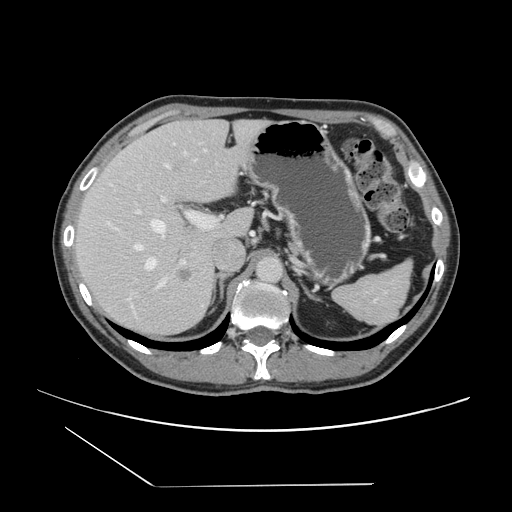

Abdomen, CT scan slice

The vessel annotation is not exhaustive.
Hepatic vessel: bounding box region(184, 151, 185, 154); region(132, 306, 135, 315); region(135, 279, 136, 280); region(164, 164, 169, 167); region(160, 195, 161, 198); region(131, 292, 133, 295); region(195, 159, 196, 160); region(129, 302, 131, 306).
Liver tumor: bounding box region(178, 271, 192, 282).